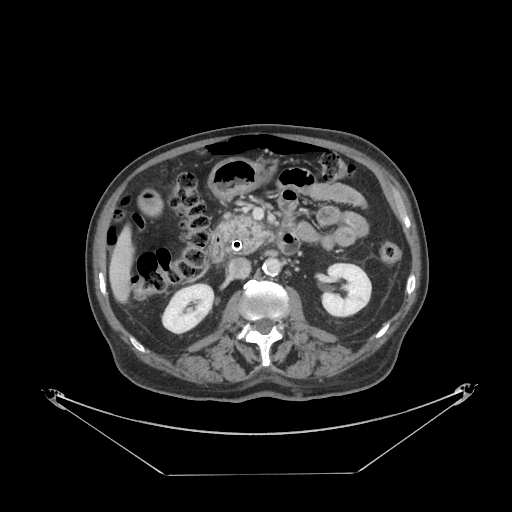
CT slice
The pancreas is bounded by [x1=221, y1=216, x2=264, y2=253].